Slice index 248; CT image; Liver 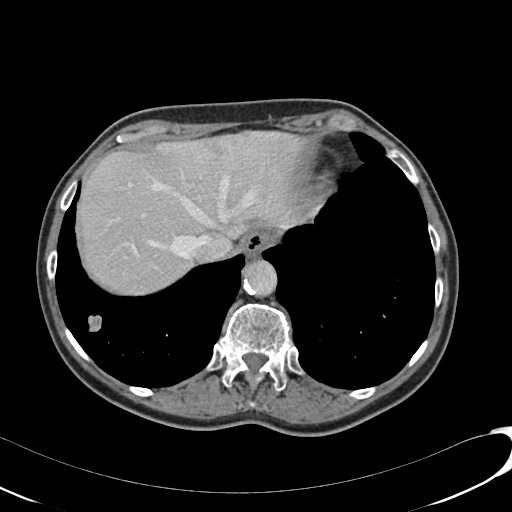 2 liver lesion regions are located at (x1=228, y1=136, x2=237, y2=144), (x1=208, y1=142, x2=224, y2=154). The liver is located at (x1=80, y1=131, x2=308, y2=293).